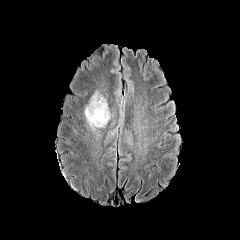
FLAIR MR.
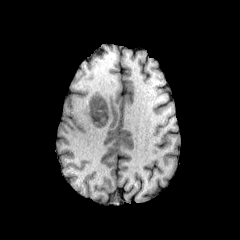
T1-weighted MR.
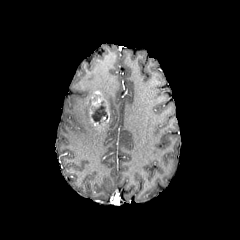
Post-contrast T1-weighted magnetic resonance.
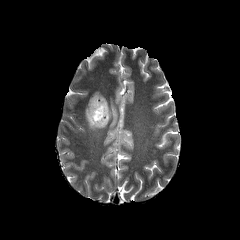
T2-weighted magnetic resonance.
Brain.
edema: 84, 106, 96, 131 | enhancing tumor: 89, 108, 101, 128; 91, 91, 104, 107 | non-enhancing tumor core: 88, 98, 107, 125